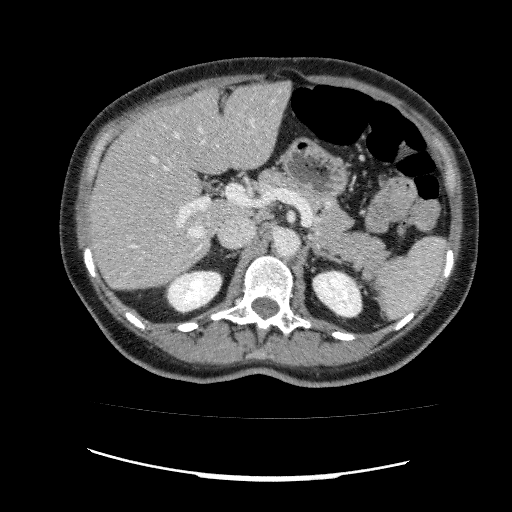
512x512 px | Liver | CT
2 kidney regions are located at {"x1": 313, "y1": 271, "x2": 360, "y2": 316}, {"x1": 168, "y1": 271, "x2": 220, "y2": 310}. The liver is bounded by {"x1": 87, "y1": 81, "x2": 292, "y2": 288}.